CT image | Slice 441/677 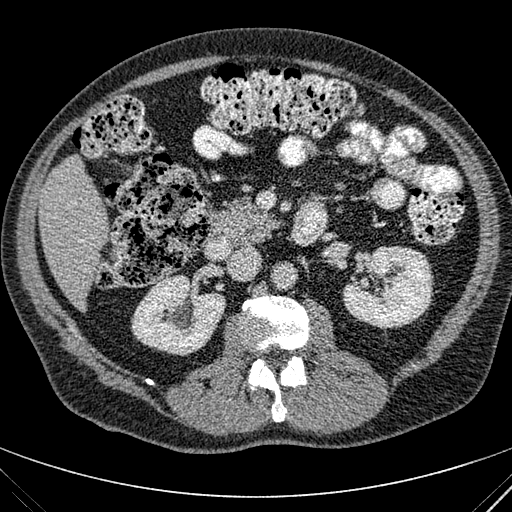

liver: (x1=39, y1=157, x2=108, y2=310) | kidney: (x1=343, y1=246, x2=432, y2=327), (x1=132, y1=274, x2=224, y2=355)